Image size 240x240. Head. Slice index 100.
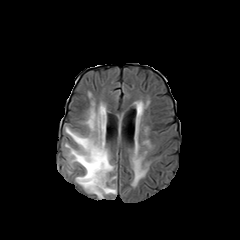
FLAIR MRI.
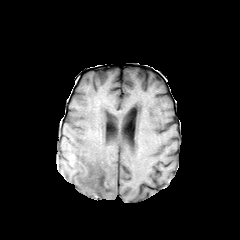
T1-weighted magnetic resonance of the same slice.
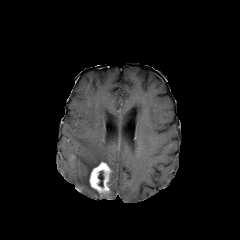
Post-contrast T1-weighted magnetic resonance.
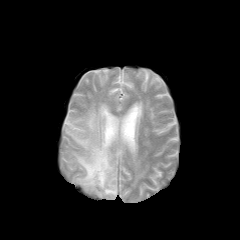
T2-weighted MR image.
Non-enhancing tumor core — x1=98 y1=171 x2=103 y2=186.
Enhancing tumor — x1=89 y1=162 x2=112 y2=195.
Edema — x1=65 y1=103 x2=116 y2=198, x1=134 y1=160 x2=142 y2=179.